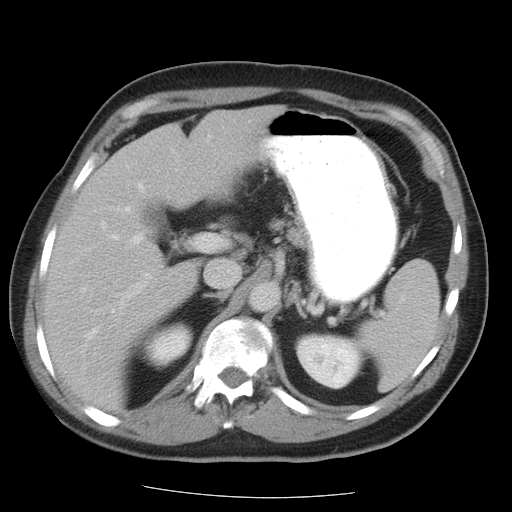

Computed tomography
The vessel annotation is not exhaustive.
Hepatic vessel — (x1=139, y1=183, x2=144, y2=191), (x1=81, y1=289, x2=86, y2=291), (x1=113, y1=235, x2=118, y2=239), (x1=145, y1=274, x2=150, y2=278), (x1=120, y1=207, x2=130, y2=211), (x1=103, y1=222, x2=106, y2=227), (x1=86, y1=328, x2=97, y2=338), (x1=114, y1=282, x2=115, y2=283), (x1=132, y1=234, x2=143, y2=243), (x1=126, y1=165, x2=128, y2=166), (x1=112, y1=310, x2=114, y2=312), (x1=124, y1=282, x2=143, y2=299).